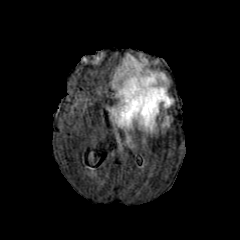
FLAIR MR image.
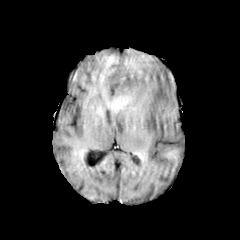
T1-weighted MRI.
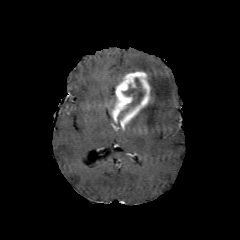
Same slice, post-contrast T1-weighted MRI.
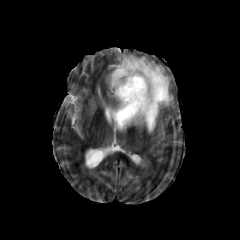
Same slice, T2-weighted MRI.
Brain. 240x240 px.
• non-enhancing tumor core: box(118, 77, 144, 122)
• enhancing tumor: box(111, 71, 150, 125)
• edema: box(111, 53, 173, 132)